CT image. 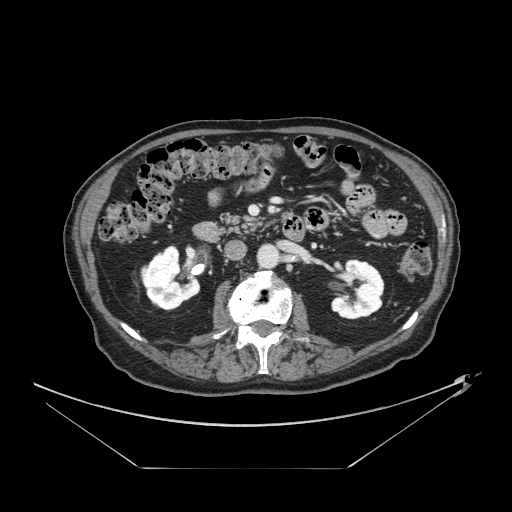 {
  "pancreas": [
    {"x1": 224, "y1": 216, "x2": 261, "y2": 233}
  ]
}